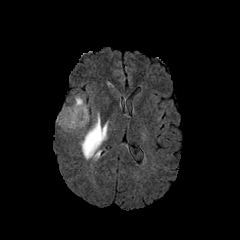
FLAIR MR image.
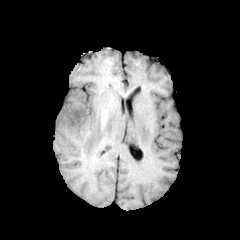
T1-weighted MRI of the same slice.
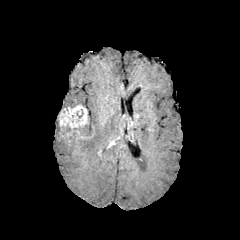
Same slice, post-contrast T1-weighted MR.
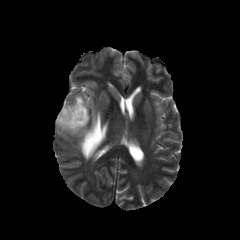
T2-weighted magnetic resonance of the same slice.
Head
3 edema regions appear at [64,94,87,108], [58,124,74,133], [79,112,108,161]. The non-enhancing tumor core lies within [78,119,92,136]. 2 enhancing tumor regions are located at [58,104,88,133], [79,126,94,139].